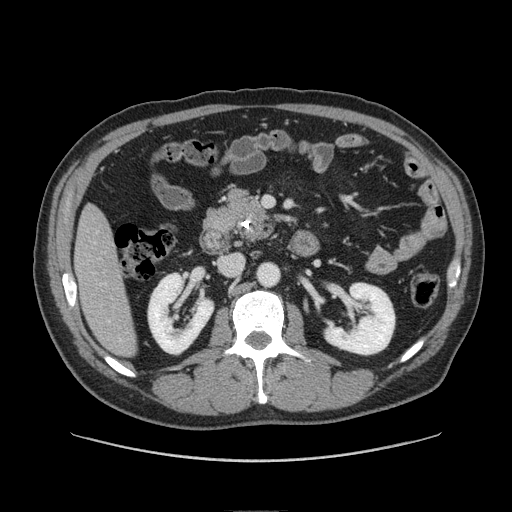

CT
Segmented structures:
* pancreatic tumor: 245, 231, 253, 238
* pancreas: 201, 187, 278, 248